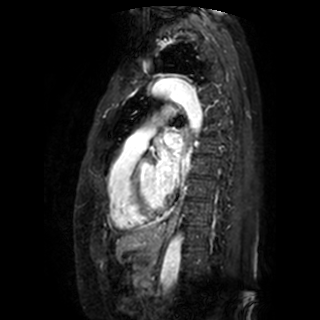

Magnetic resonance
Left atrium at l=155, t=132, r=182, b=192.